Prostate
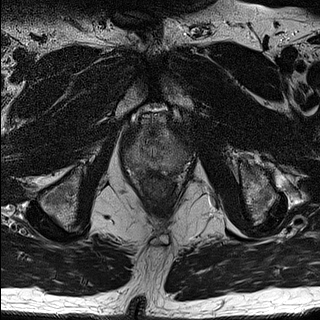
T2-weighted MRI.
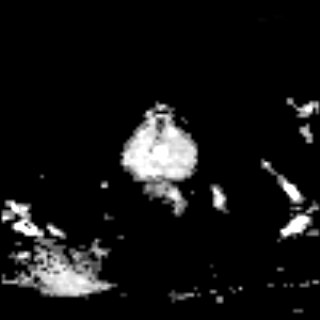
ADC MRI of the same slice.
The prostate peripheral zone is located at 124 131 186 174. The prostate transition zone appears at 137 128 173 159.